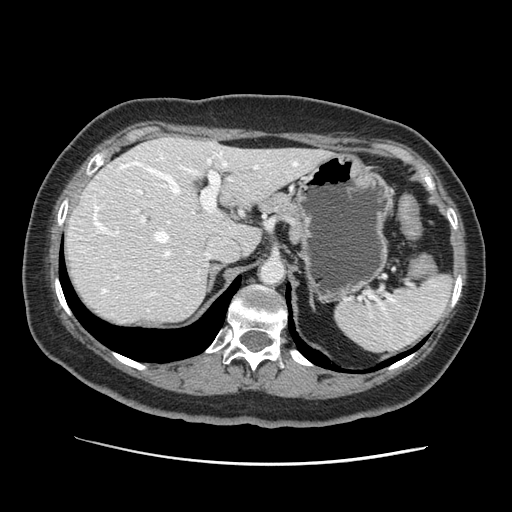 Abdomen; Computed tomography
spleen: box(335, 276, 450, 352)